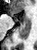 MR; Medial temporal lobe
{"anterior_hippocampus": ["region(24, 17, 29, 22)"], "posterior_hippocampus": ["region(18, 22, 30, 40)"]}